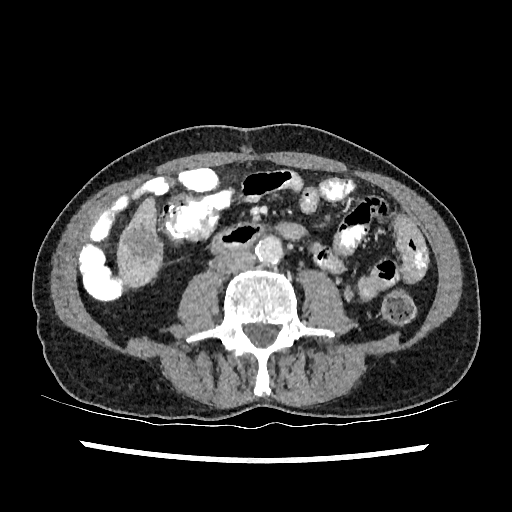

CT
focal_liver_lesion:
  - box=[125, 225, 161, 259]
liver:
  - box=[118, 198, 162, 285]